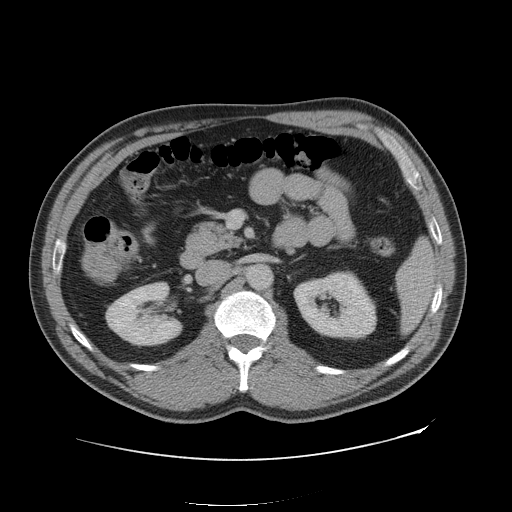
Image size 512x512; CT scan slice

The colon tumor lies within 82, 232, 136, 281.